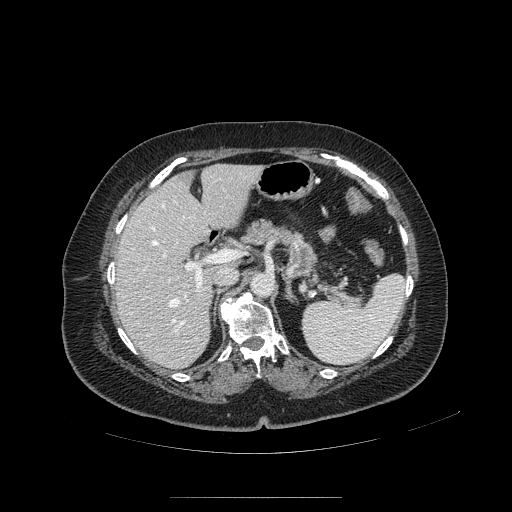
Image size 512x512; CT slice
<segmentation>
  <pancreatic_tumor>box(293, 248, 316, 269)</pancreatic_tumor>
  <pancreas>box(240, 218, 320, 276)</pancreas>
</segmentation>